FLAIR MR.
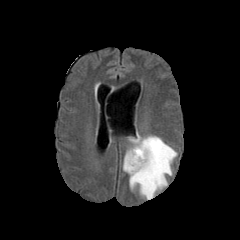
T1-weighted MR image.
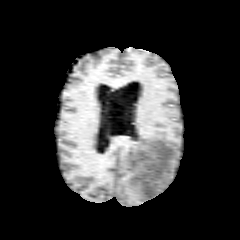
Post-contrast T1-weighted MR.
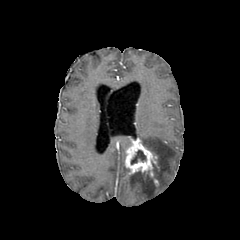
T2-weighted MRI.
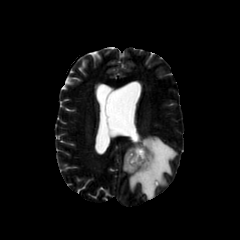
Image size 240x240 | Head
Non-enhancing tumor core = (left=131, top=150, right=145, bottom=164), (left=152, top=152, right=158, bottom=173).
Enhancing tumor = (left=125, top=136, right=158, bottom=186).
Edema = (left=129, top=134, right=177, bottom=199).